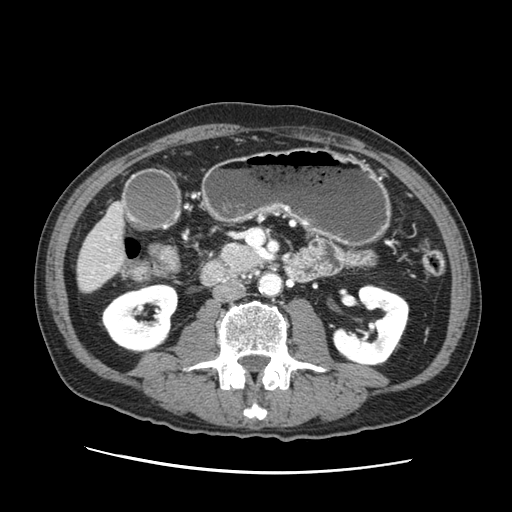 CT slice
Pancreas = {"x1": 221, "y1": 243, "x2": 261, "y2": 273}.